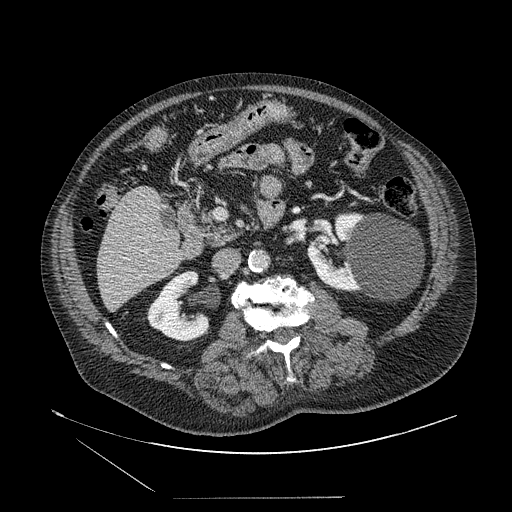 512x512 px, CT image

• pancreas: [199, 208, 239, 246]